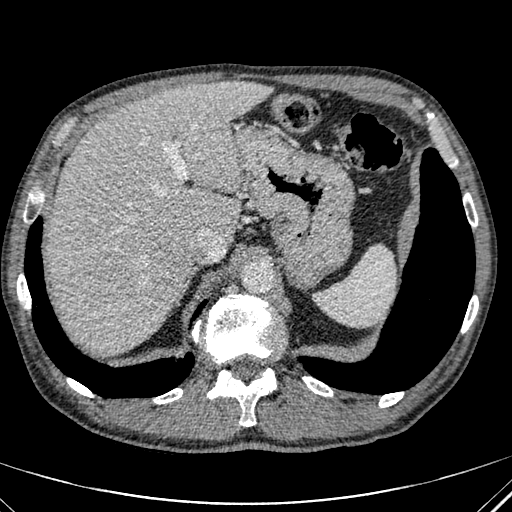
CT image
<segmentation>
  <liver>49 81 272 355</liver>
</segmentation>